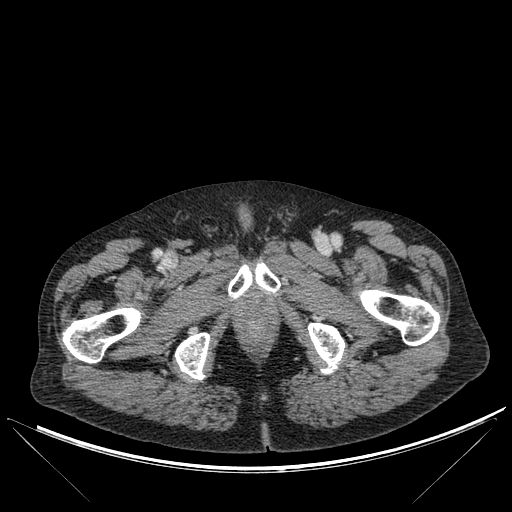
Computed tomography

5 bone regions are located at rect(359, 290, 439, 345); rect(228, 262, 280, 299); rect(62, 307, 140, 363); rect(175, 333, 209, 381); rect(308, 323, 344, 373).